Field of view 360x360 mm. CT scan slice.
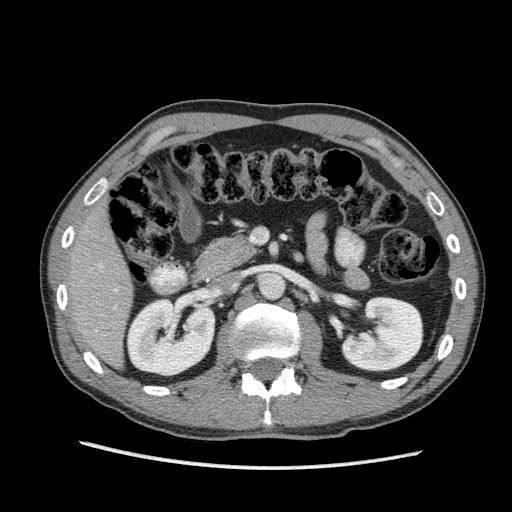
{
  "kidney": [
    "343:298:421:369",
    "128:300:214:374"
  ],
  "liver": [
    "63:199:133:368"
  ]
}